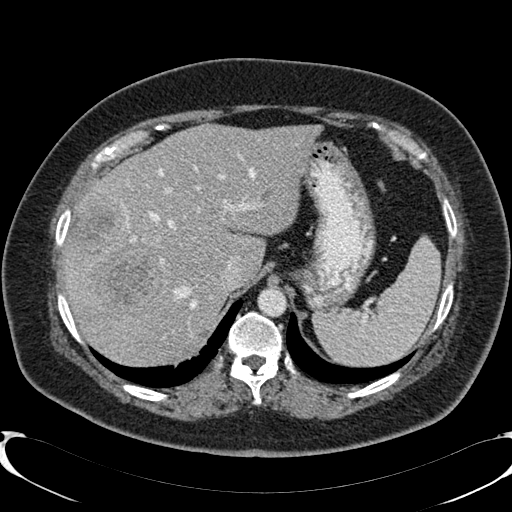
CT image | Abdomen
Annotated regions:
- liver lesion: 66:205:116:258, 92:245:161:315, 261:191:272:203
- liver: 63:124:322:366